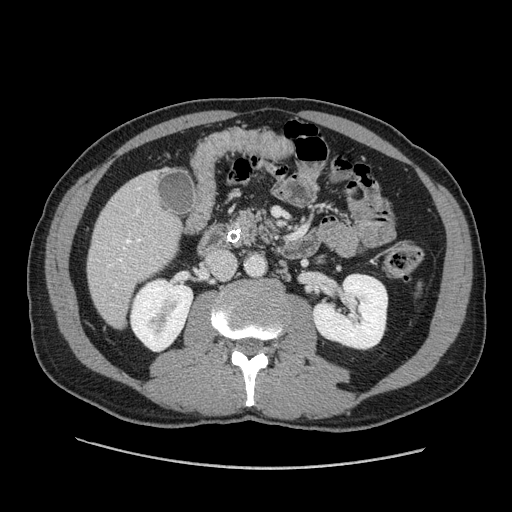

CT slice
The pancreas is located at x1=227, y1=205, x2=279, y2=249.